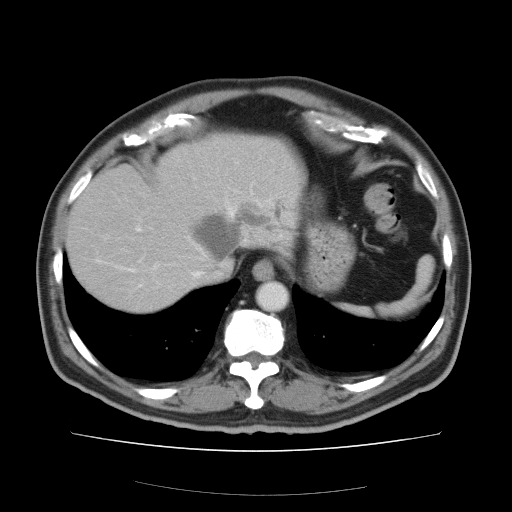
512x512, CT

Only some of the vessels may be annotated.
Hepatic vessel: bbox(116, 265, 133, 270); bbox(137, 284, 140, 287); bbox(191, 271, 201, 281); bbox(225, 197, 235, 217); bbox(96, 259, 104, 262); bbox(197, 248, 200, 251).